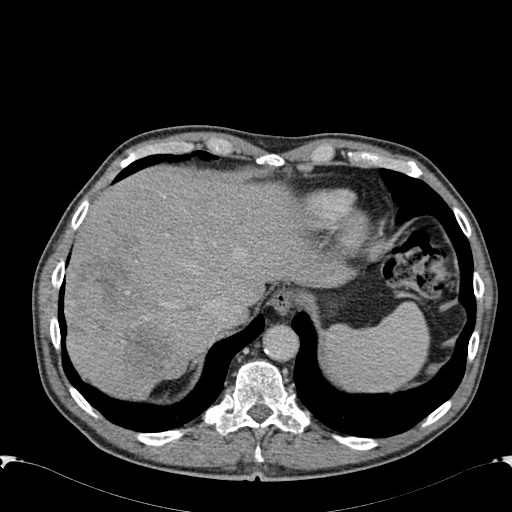 Liver, Image size 512x512, CT
Findings:
* focal liver lesion: (126, 326, 172, 378), (70, 238, 136, 311)
* liver: (65, 167, 353, 398)